CT scan slice 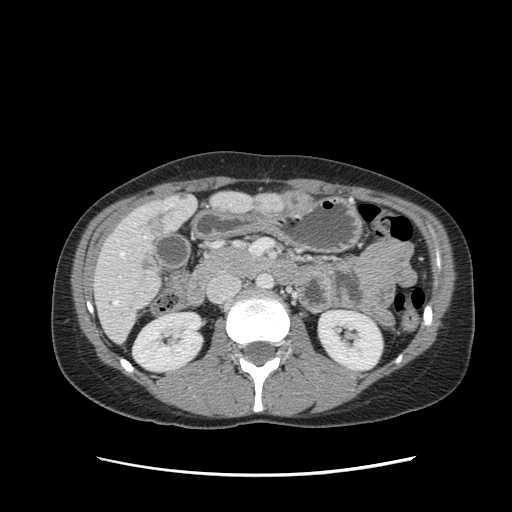

<segmentation>
  <pancreas><bbox>205, 248, 266, 277</bbox></pancreas>
</segmentation>